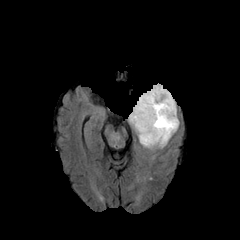
FLAIR MR image.
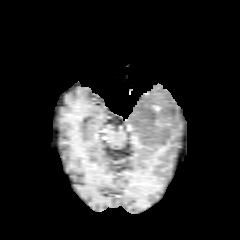
T1-weighted magnetic resonance.
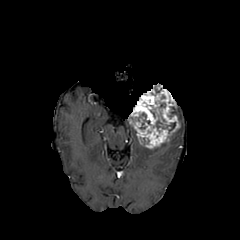
Post-contrast T1-weighted MR of the same slice.
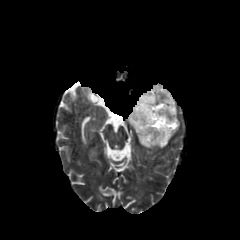
T2-weighted magnetic resonance.
Non-enhancing tumor core: [x1=151, y1=107, x2=169, y2=131], [x1=140, y1=113, x2=146, y2=129].
Edema: [x1=138, y1=121, x2=180, y2=152].
Enhancing tumor: [x1=130, y1=85, x2=178, y2=149].